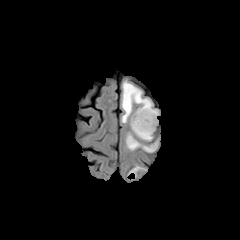
FLAIR MRI.
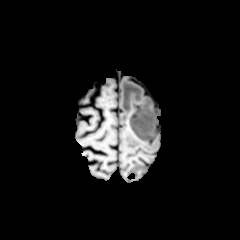
T1-weighted MR image.
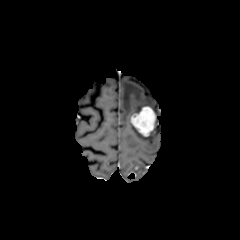
Post-contrast T1-weighted MR image.
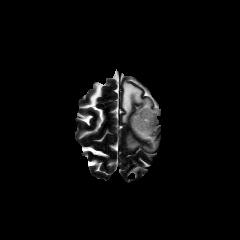
T2-weighted MR of the same slice.
Enhancing tumor: [130, 106, 155, 136].
Edema: [131, 125, 153, 140], [126, 135, 140, 149], [143, 142, 157, 152], [122, 81, 152, 123].